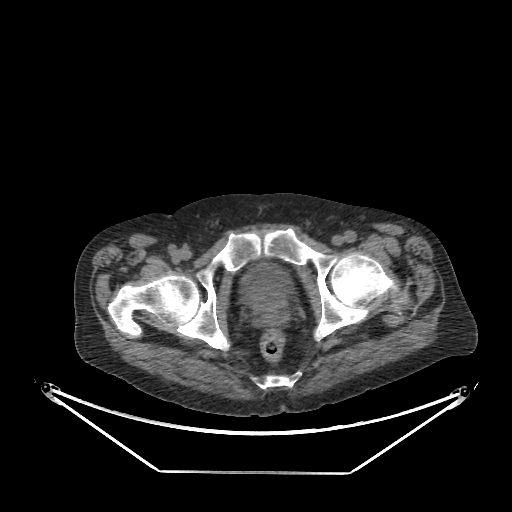

CT scan slice, 512x512
The urinary bladder is at rect(237, 257, 297, 336).